FLAIR magnetic resonance.
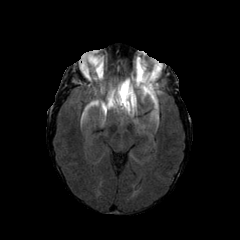
T1-weighted MRI.
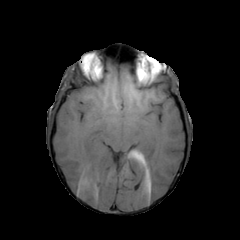
Post-contrast T1-weighted magnetic resonance.
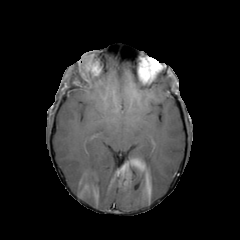
T2-weighted MRI.
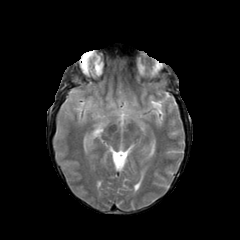
edema: x1=135 y1=68 x2=161 y2=113, x1=118 y1=81 x2=135 y2=114